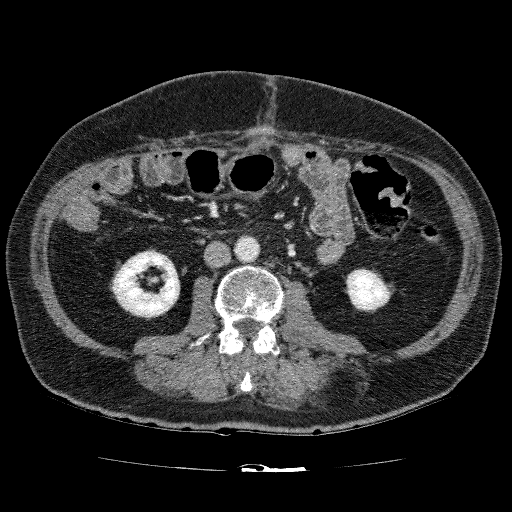

CT image

2 kidney regions appear at <bbox>112, 250, 179, 317</bbox>, <bbox>346, 269, 390, 310</bbox>.